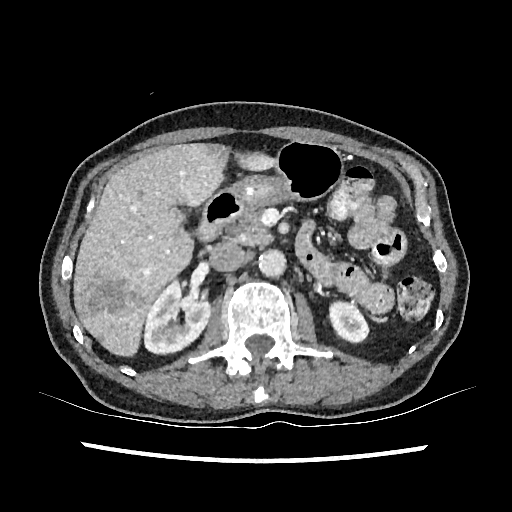
CT scan slice | Liver | Image size 512x512

{
  "focal_liver_lesion": [
    "86:276:126:314",
    "207:144:229:162",
    "128:291:146:305"
  ],
  "kidney": [
    "330:302:368:341",
    "145:281:210:353"
  ],
  "liver": [
    "73:143:226:355",
    "239:154:273:170"
  ]
}